Slice 70 of 164; Image size 512x512; CT scan slice 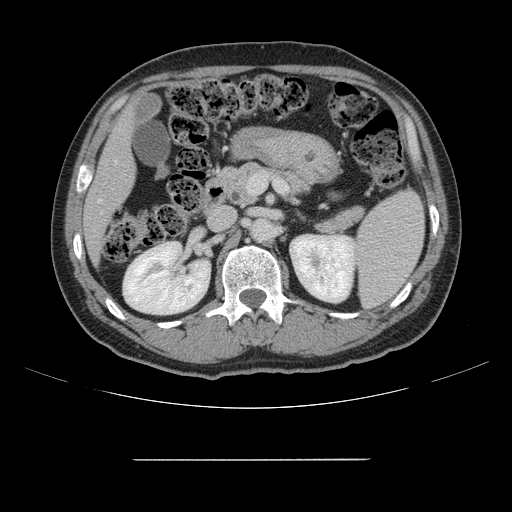 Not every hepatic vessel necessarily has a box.
- hepatic vessel: (98, 199, 100, 201), (115, 161, 116, 163), (100, 212, 102, 213)